FLAIR MR.
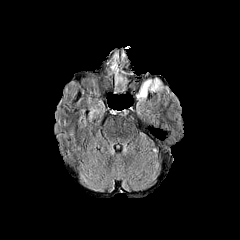
T1-weighted MRI.
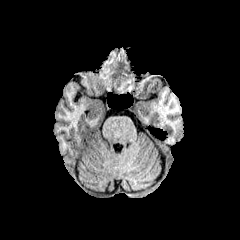
Post-contrast T1-weighted magnetic resonance.
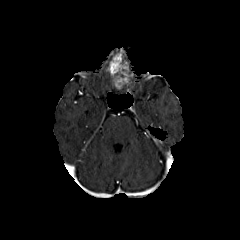
T2-weighted magnetic resonance.
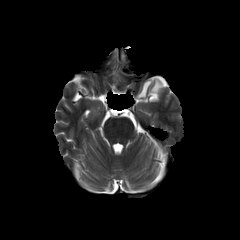
Brain; 240x240
<segmentation>
  <edema>region(136, 80, 152, 98); region(150, 78, 162, 92)</edema>
  <enhancing_tumor>region(106, 49, 133, 87)</enhancing_tumor>
</segmentation>